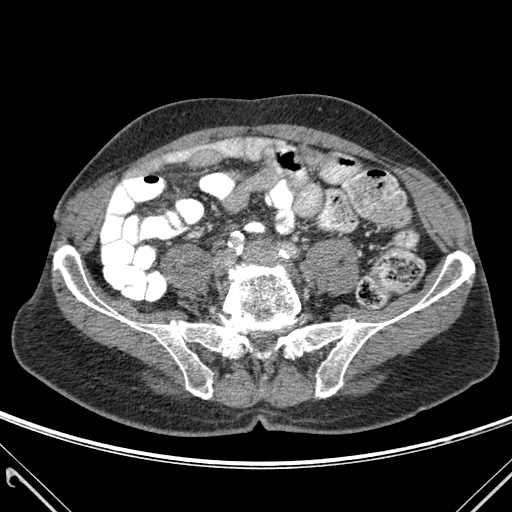

CT image
Annotated regions:
• bone: [x1=257, y1=353, x2=270, y2=357], [x1=53, y1=245, x2=474, y2=398]